Liver. CT slice.
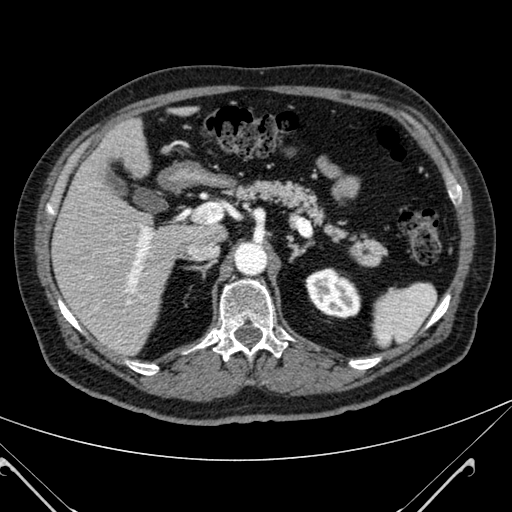

The liver is at 50 119 221 353. The kidney is bounded by 307 269 359 316.